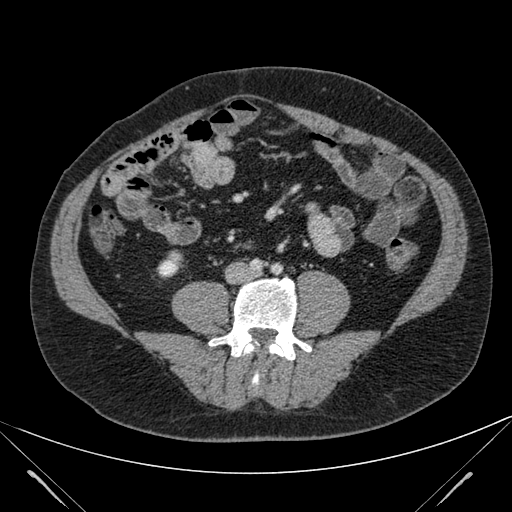
Abdomen. CT scan slice. - kidney: 159 253 178 275